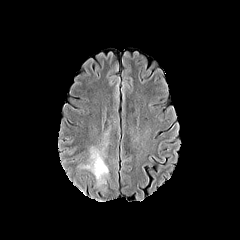
FLAIR MRI.
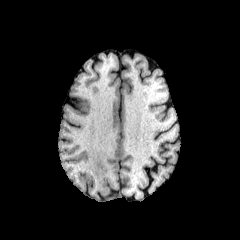
Same slice, T1-weighted MR image.
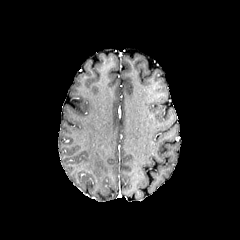
Same slice, post-contrast T1-weighted magnetic resonance.
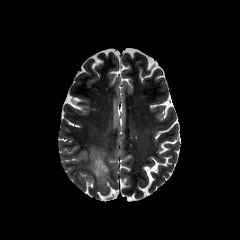
Same slice, T2-weighted MRI.
Image size 240x240; Brain
Edema: bounding box (x1=83, y1=148, x2=107, y2=183).